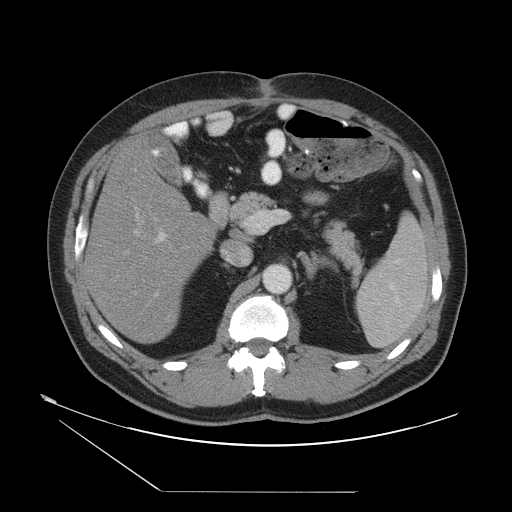

Liver, CT slice
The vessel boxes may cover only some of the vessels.
8 hepatic vessel regions are located at <bbox>135, 207, 142, 224</bbox>, <bbox>134, 230, 138, 234</bbox>, <bbox>142, 236, 144, 237</bbox>, <bbox>154, 293, 157, 296</bbox>, <bbox>125, 251, 127, 252</bbox>, <bbox>154, 219, 155, 220</bbox>, <bbox>155, 229, 165, 242</bbox>, <bbox>134, 292, 135, 294</bbox>.